Slice 54 of 168. CT slice.
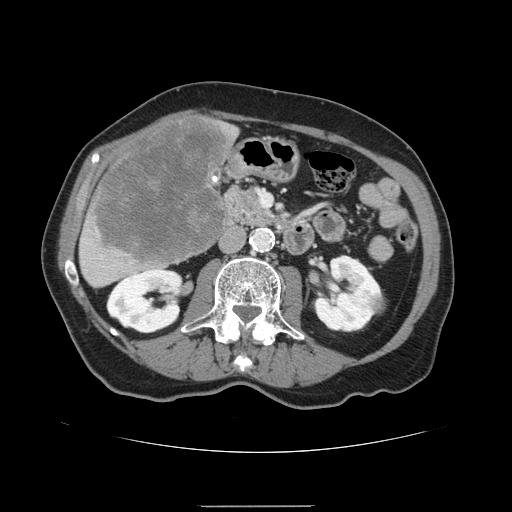
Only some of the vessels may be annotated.
liver_tumor:
  - 90,117,229,265